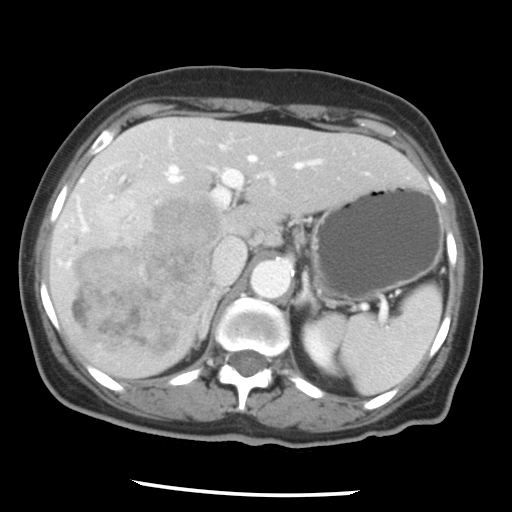

Abdomen; CT scan slice

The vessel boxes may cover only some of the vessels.
Liver tumor: bounding box 63, 189, 221, 359.
Hepatic vessel: bounding box 217, 239, 243, 283; 272, 179, 273, 181; 81, 178, 86, 181; 248, 154, 257, 162; 61, 240, 63, 245; 164, 164, 183, 183; 296, 160, 320, 167; 212, 165, 242, 205; 169, 137, 171, 144.